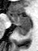

Hippocampus; 38x51; MR
{
  "anterior_hippocampus": [
    "bbox(8, 14, 30, 25)"
  ],
  "posterior_hippocampus": [
    "bbox(16, 26, 30, 35)"
  ]
}